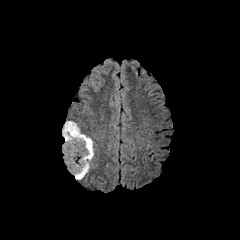
FLAIR MRI.
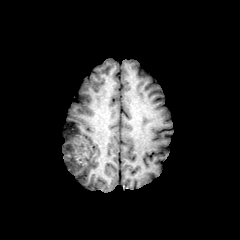
T1-weighted magnetic resonance.
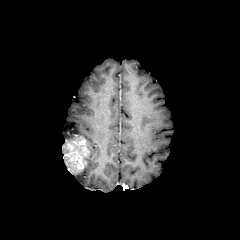
Post-contrast T1-weighted MR.
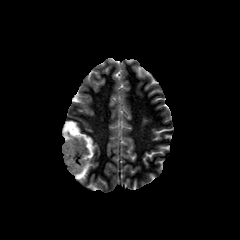
T2-weighted MRI.
Brain
edema:
  - 64 120 95 179
enhancing_tumor:
  - 65 140 83 171
non-enhancing_tumor_core:
  - 64 123 89 175
  - 64 144 69 161